FLAIR MR image.
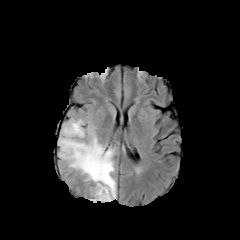
T1-weighted MR image.
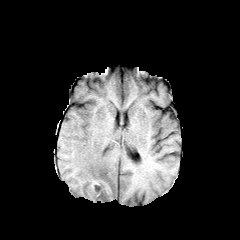
Post-contrast T1-weighted magnetic resonance.
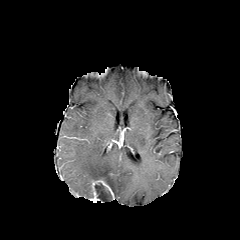
T2-weighted magnetic resonance.
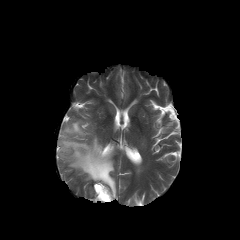
edema: left=58, top=119, right=116, bottom=199 | non-enhancing tumor core: left=94, top=180, right=112, bottom=200; left=94, top=170, right=112, bottom=187 | enhancing tumor: left=98, top=180, right=113, bottom=197